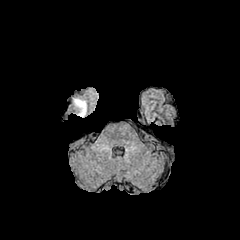
FLAIR MR image.
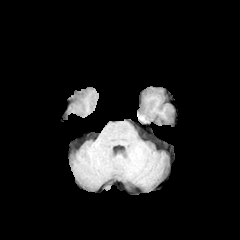
Same slice, T1-weighted MR.
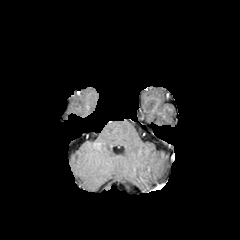
Post-contrast T1-weighted MRI of the same slice.
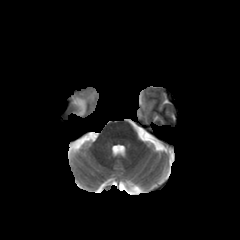
Same slice, T2-weighted MR.
Head
{"edema": ["rect(73, 93, 94, 117)"]}